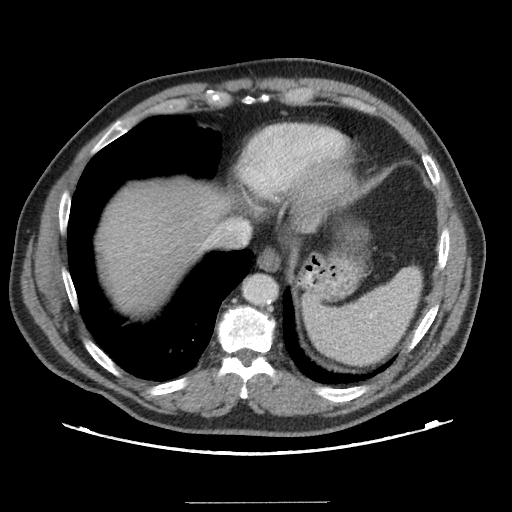
CT scan slice. Liver. 512x512 px. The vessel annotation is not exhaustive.
Hepatic vessel = 204,235,213,245.